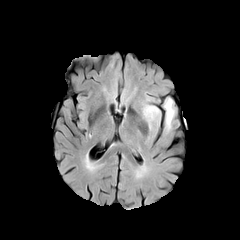
FLAIR MRI.
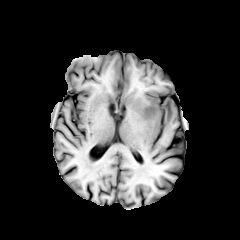
Same slice, T1-weighted MRI.
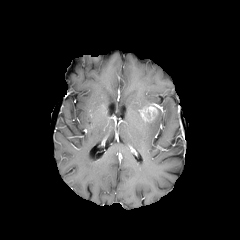
Same slice, post-contrast T1-weighted MR image.
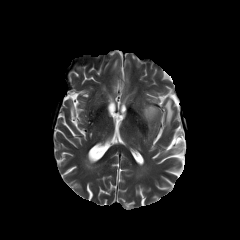
T2-weighted MR of the same slice.
Head.
{
  "enhancing_tumor": [
    "<box>144,106,156,115</box>"
  ],
  "edema": [
    "<box>164,98,174,129</box>"
  ]
}